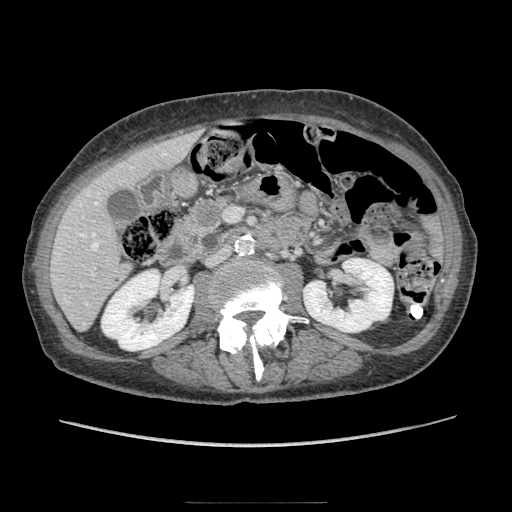 Computed tomography
The pancreatic tumor is bounded by rect(196, 203, 220, 226). The pancreas lies within rect(174, 196, 234, 258).